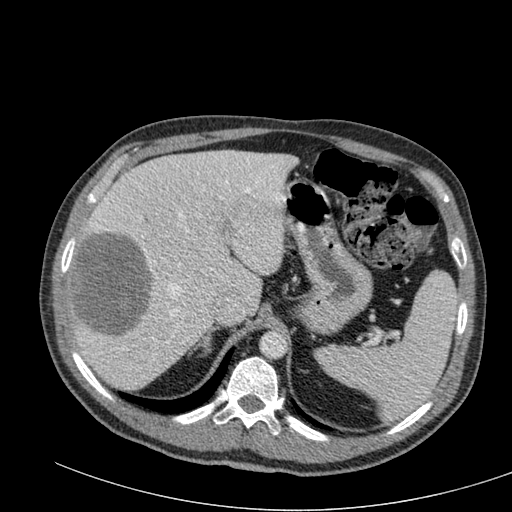 CT image. 512x512. Liver.
The focal liver lesion is at left=66, top=232, right=151, bottom=337. The liver lies within left=69, top=150, right=297, bottom=389.